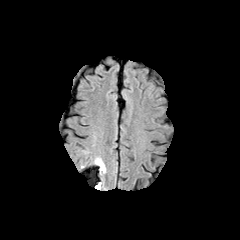
FLAIR MR image.
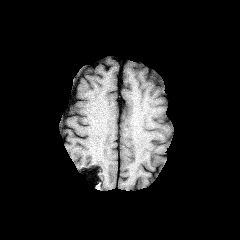
Same slice, T1-weighted MR image.
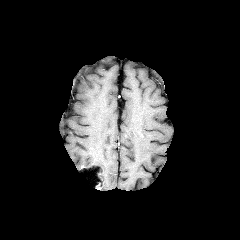
Post-contrast T1-weighted MRI of the same slice.
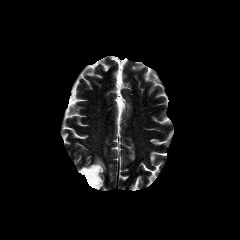
T2-weighted MRI of the same slice.
240x240 px
Edema — [79, 148, 91, 163], [91, 154, 106, 188].